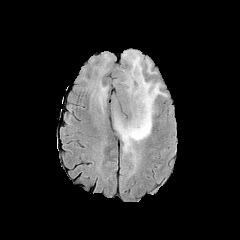
FLAIR MRI.
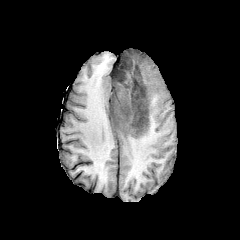
T1-weighted MR.
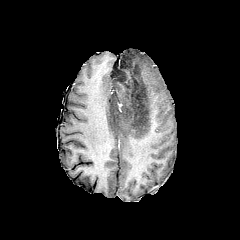
Post-contrast T1-weighted MRI.
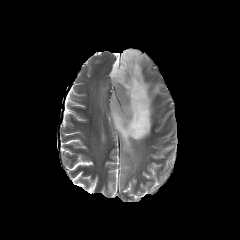
T2-weighted magnetic resonance of the same slice.
non-enhancing_tumor_core:
  - x1=118, y1=59, x2=148, y2=129
  - x1=112, y1=103, x2=121, y2=123
edema:
  - x1=113, y1=50, x2=166, y2=173
  - x1=115, y1=70, x2=129, y2=81
  - x1=145, y1=58, x2=152, y2=73